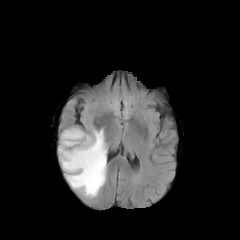
FLAIR magnetic resonance.
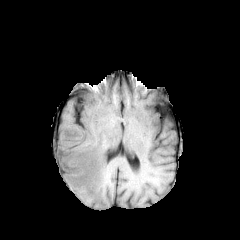
T1-weighted magnetic resonance of the same slice.
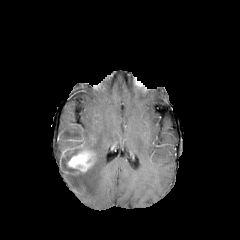
Post-contrast T1-weighted MR image of the same slice.
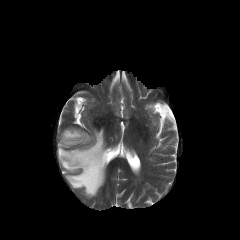
T2-weighted MR image.
Image size 240x240
<segmentation>
  <edema>box(58, 128, 107, 197)</edema>
  <enhancing_tumor>box(59, 139, 97, 173)</enhancing_tumor>
</segmentation>